FLAIR MR image.
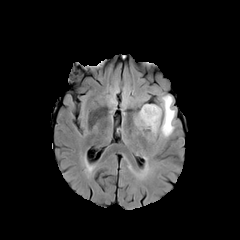
T1-weighted MR.
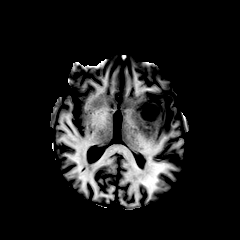
Post-contrast T1-weighted magnetic resonance.
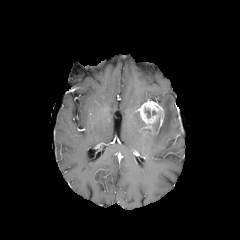
T2-weighted magnetic resonance.
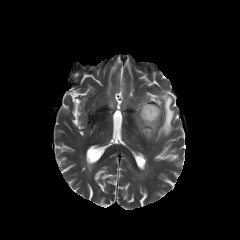
240x240 px
2 edema regions appear at (160,95,174,136), (151,113,161,132). The enhancing tumor is at (139,104,162,128).